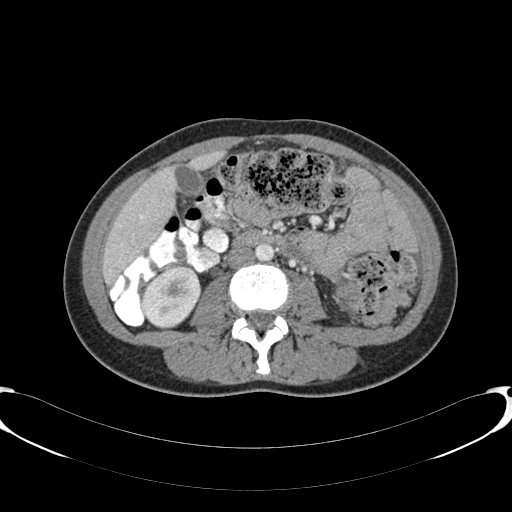 CT slice
kidney: {"x1": 140, "y1": 268, "x2": 199, "y2": 326} | liver: {"x1": 188, "y1": 151, "x2": 223, "y2": 169}, {"x1": 102, "y1": 166, "x2": 176, "y2": 284}